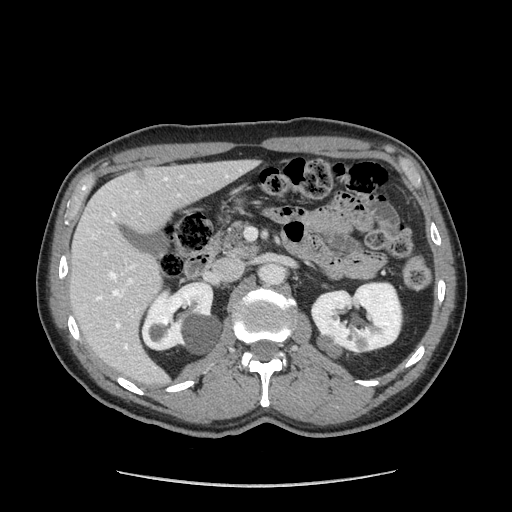 CT image

The pancreas is bounded by <bbox>222, 221, 256, 257</bbox>.